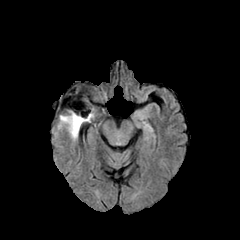
FLAIR magnetic resonance.
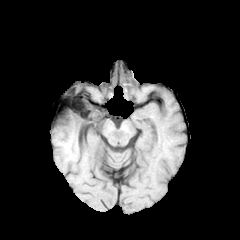
T1-weighted MR image of the same slice.
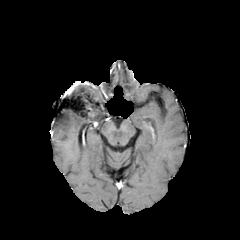
Same slice, post-contrast T1-weighted magnetic resonance.
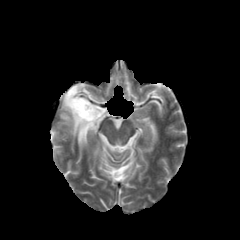
T2-weighted MR.
Edema — <box>89,106,97,118</box>, <box>58,110,91,140</box>.
Non-enhancing tumor core — <box>72,112,94,128</box>, <box>66,93,84,113</box>.